FLAIR magnetic resonance.
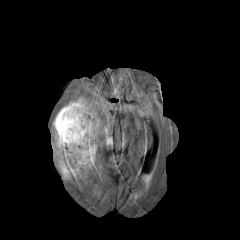
T1-weighted MRI.
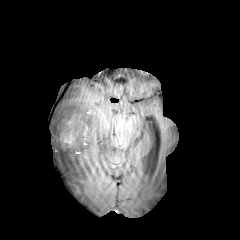
Post-contrast T1-weighted MR.
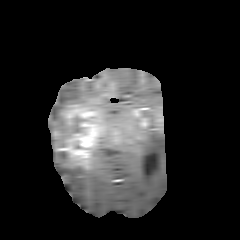
T2-weighted MR image.
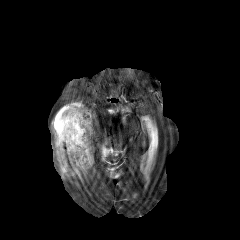
Head
The enhancing tumor is at (left=53, top=103, right=100, bottom=164). 2 non-enhancing tumor core regions appear at (left=55, top=151, right=68, bottom=163), (left=52, top=111, right=65, bottom=132). 3 edema regions are located at (left=51, top=135, right=98, bottom=181), (left=50, top=97, right=96, bottom=131), (left=98, top=123, right=112, bottom=147).